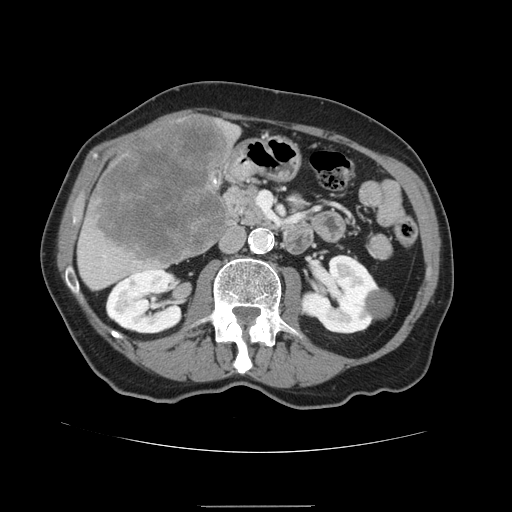 Computed tomography

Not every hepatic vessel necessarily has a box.
Liver tumor: bounding box <box>94,118,230,265</box>.